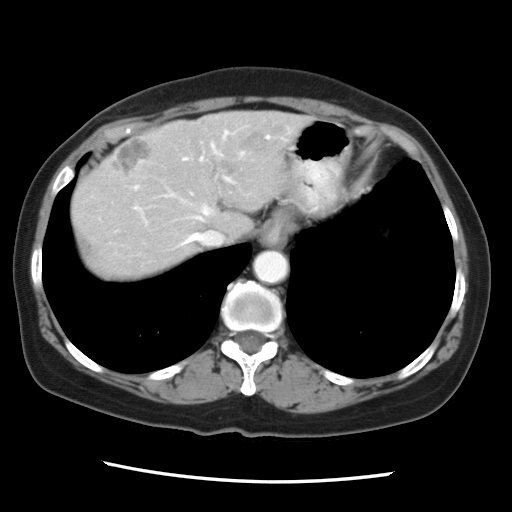

Liver; CT image
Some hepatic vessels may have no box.
• hepatic vessel: 222 135 225 139, 163 190 214 221, 132 184 139 190, 133 204 147 225, 189 192 192 195, 177 231 224 246, 214 149 220 155
• liver tumor: 118 140 147 171